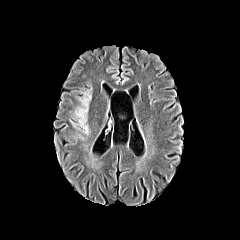
FLAIR MR.
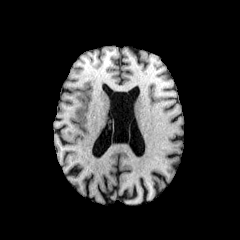
T1-weighted MRI.
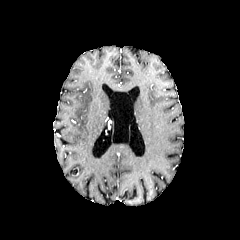
Post-contrast T1-weighted magnetic resonance of the same slice.
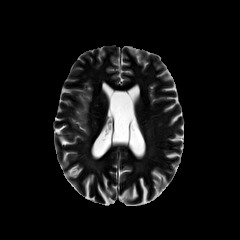
T2-weighted MRI of the same slice.
Head
Edema = x1=70, y1=88, x2=92, y2=140.